CT. Slice 610/856.
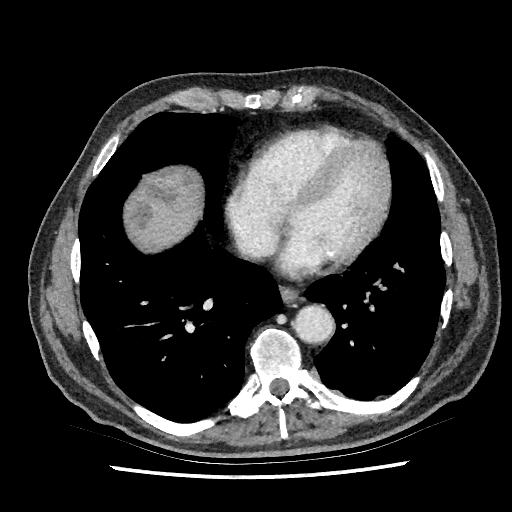

Liver = box(130, 170, 198, 246).
Liver lesion = box(145, 184, 178, 203); box(130, 201, 152, 228); box(159, 170, 176, 178); box(180, 172, 193, 185).